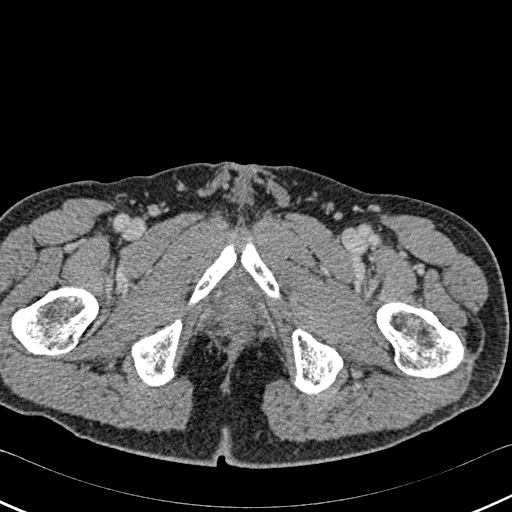
CT slice
Bone: 377 303 463 377, 188 243 236 305, 241 239 279 299, 10 287 98 354, 292 328 342 393, 132 319 181 385.